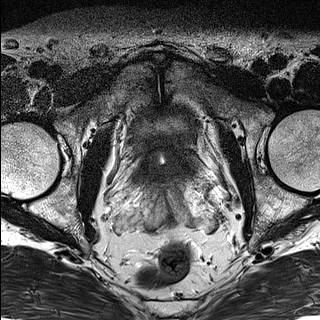
T2-weighted MR.
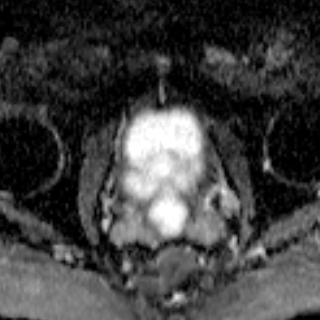
ADC MR image of the same slice.
Pelvis
prostate transition zone: bbox(147, 154, 182, 177)